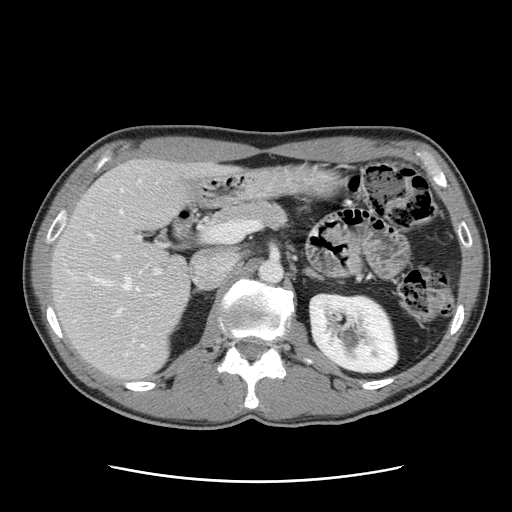
CT image, 512x512 px, Abdomen

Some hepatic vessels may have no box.
Top 15 of 16 hepatic vessel regions: bounding box x1=138, y1=179, x2=140, y2=181; x1=138, y1=237, x2=139, y2=238; x1=141, y1=345, x2=143, y2=346; x1=153, y1=268, x2=159, y2=274; x1=120, y1=210, x2=121, y2=213; x1=122, y1=276, x2=130, y2=288; x1=87, y1=274, x2=110, y2=284; x1=116, y1=308, x2=121, y2=313; x1=136, y1=288, x2=138, y2=289; x1=153, y1=293, x2=158, y2=294; x1=115, y1=255, x2=119, y2=258; x1=120, y1=189, x2=122, y2=191; x1=87, y1=232, x2=92, y2=236; x1=139, y1=270, x2=140, y2=274; x1=133, y1=339, x2=134, y2=341.